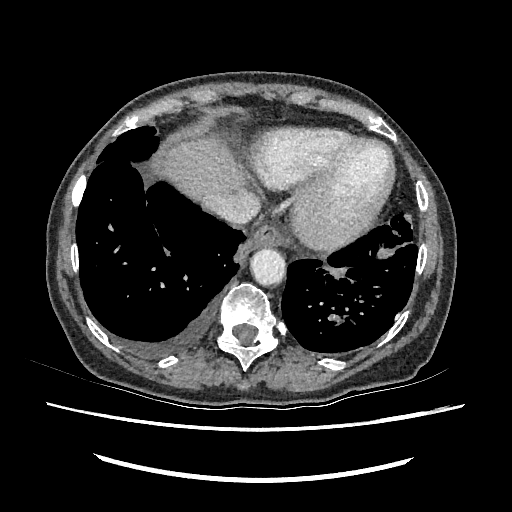
CT scan slice

liver: <bbox>164, 138, 246, 202</bbox>